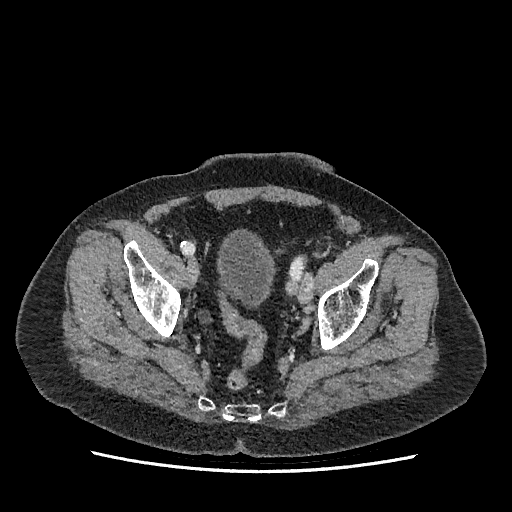
Lower abdomen | CT
urinary_bladder:
  - {"x1": 218, "y1": 234, "x2": 271, "y2": 307}